FLAIR MR.
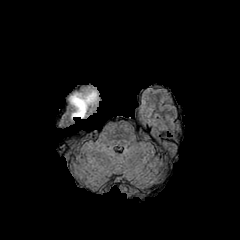
T1-weighted magnetic resonance.
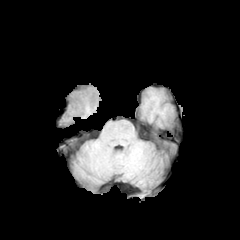
Post-contrast T1-weighted MR image.
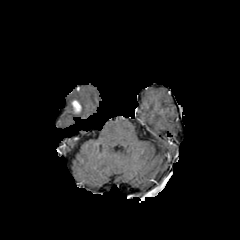
T2-weighted MR.
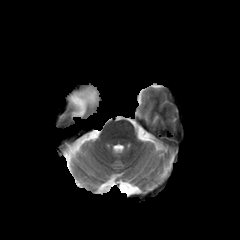
Brain.
Edema = [x1=69, y1=87, x2=97, y2=119].
Enhancing tumor = [x1=71, y1=100, x2=81, y2=114].